CT 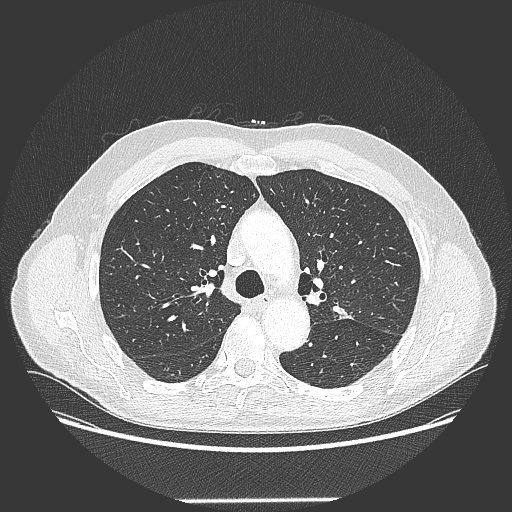

* lung tumor: rect(333, 306, 354, 320)